Slice 93 of 155. Brain.
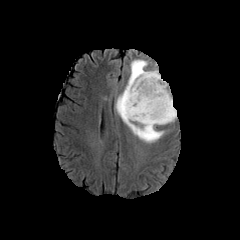
FLAIR MR image.
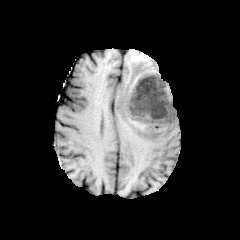
T1-weighted magnetic resonance.
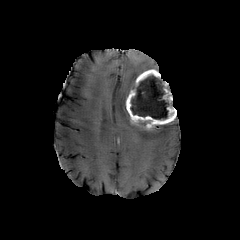
Post-contrast T1-weighted MR of the same slice.
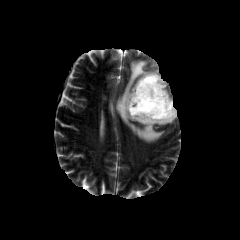
Same slice, T2-weighted MRI.
The edema is at [114, 59, 175, 143]. 2 enhancing tumor regions are located at [136, 69, 160, 86], [126, 82, 176, 130]. The non-enhancing tumor core appears at [130, 75, 169, 119].